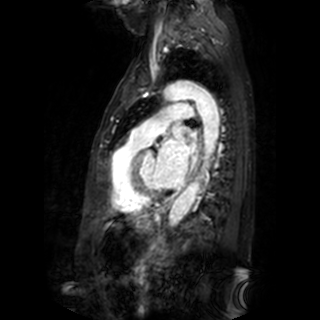

Heart; MR
Left atrium = l=156, t=124, r=194, b=187.